Abdomen, Image size 512x512, Slice 113 of 161, CT image 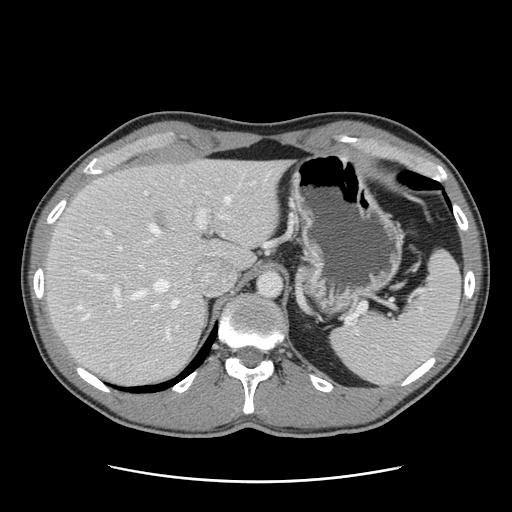 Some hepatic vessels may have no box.
- hepatic vessel (top 15 of 25): 114:287:118:296, 154:279:167:291, 171:300:177:306, 149:224:159:234, 117:303:120:307, 81:313:88:320, 76:306:81:309, 196:209:205:228, 131:290:144:299, 97:275:103:278, 218:215:225:218, 84:271:90:273, 105:228:110:234, 224:196:230:202, 165:327:169:339
- liver tumor: 154:215:167:226